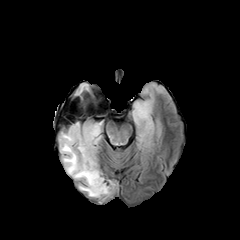
FLAIR MR.
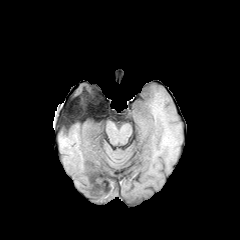
Same slice, T1-weighted MRI.
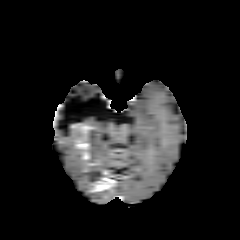
Post-contrast T1-weighted MR image of the same slice.
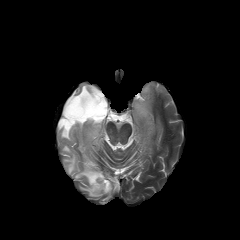
T2-weighted MRI.
Brain
Annotated regions:
* non-enhancing tumor core: (62,124,74,133), (100,171,111,179), (64,110,87,123), (84,146,91,157), (76,123,95,145)
* edema: (58,118,115,198), (74,84,94,109), (132,100,151,123)
* enhancing tumor: (90,176,114,191), (78,140,89,149)